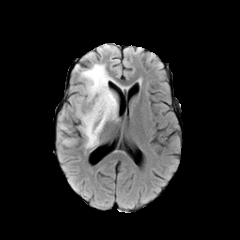
FLAIR magnetic resonance.
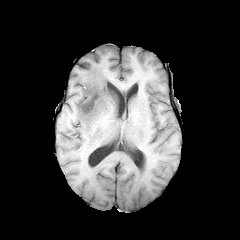
T1-weighted MR image.
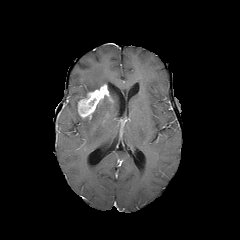
Post-contrast T1-weighted MR image of the same slice.
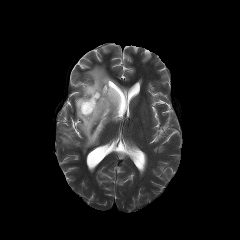
T2-weighted MRI.
2 edema regions are bounded by region(80, 98, 117, 148); region(80, 64, 126, 94). 3 non-enhancing tumor core regions appear at region(92, 96, 107, 118); region(108, 87, 116, 103); region(76, 84, 99, 106). The enhancing tumor is bounded by region(77, 84, 111, 119).